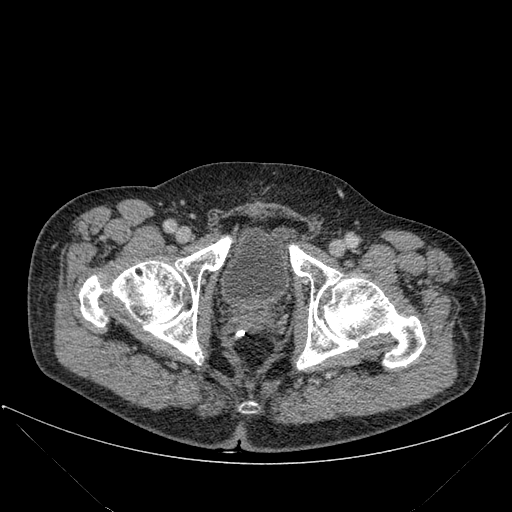

Image size 512x512, CT image
3 bone regions are located at <bbox>79, 236, 231, 364</bbox>, <bbox>289, 245, 425, 369</bbox>, <bbox>240, 402, 256, 412</bbox>.